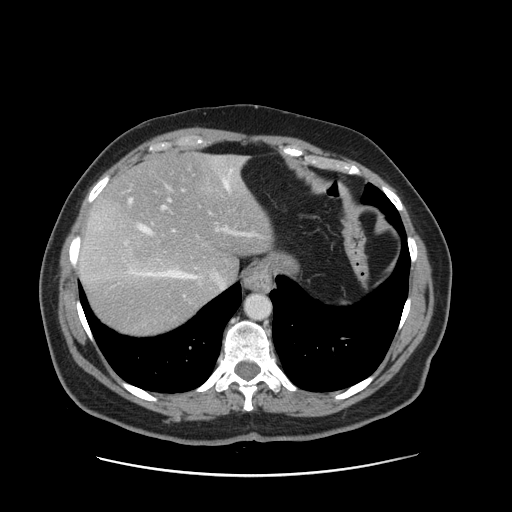
CT slice

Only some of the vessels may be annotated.
hepatic vessel: bbox=[188, 274, 195, 278]; bbox=[181, 272, 184, 273]; bbox=[162, 206, 166, 208]; bbox=[216, 226, 254, 235]; bbox=[224, 177, 229, 189]; bbox=[168, 198, 170, 201]; bbox=[170, 270, 178, 272]; bbox=[130, 271, 134, 273]; bbox=[142, 272, 168, 276]; bbox=[242, 158, 243, 159]